Image width 472 mm. Slice index 334. Abdomen. CT image. Image size 512x512.

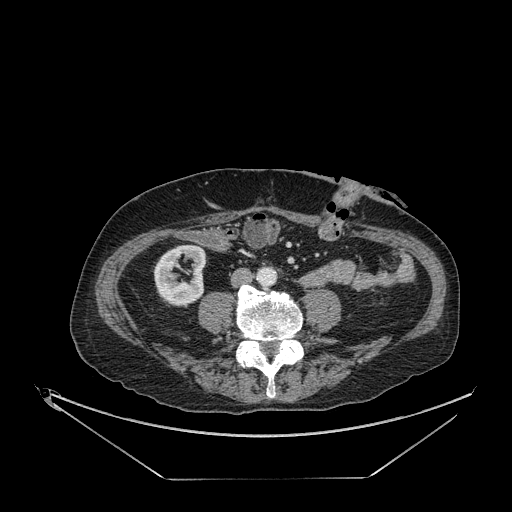 {"kidney": ["(154, 245, 205, 305)"]}